Computed tomography. Abdomen. Slice 408/836.
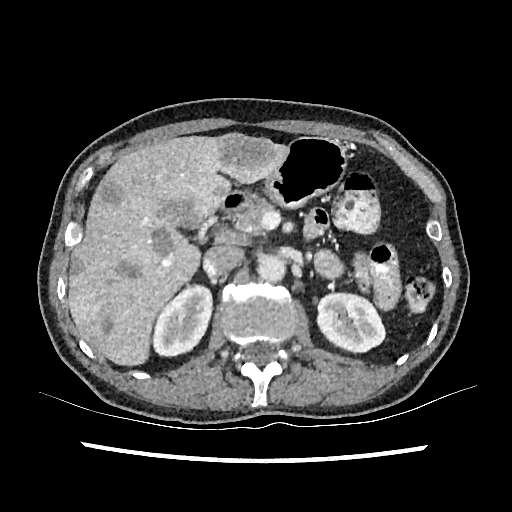 • liver: <box>69,135,287,364</box>
• hepatic lesion: <box>98,180,124,205</box>, <box>101,316,113,334</box>, <box>159,202,200,226</box>, <box>151,226,174,256</box>, <box>117,260,141,278</box>, <box>219,135,274,168</box>, <box>215,185,224,195</box>, <box>69,256,85,275</box>
• kidney: <box>318,293,384,351</box>, <box>154,286,211,357</box>